CT image; Slice index 379
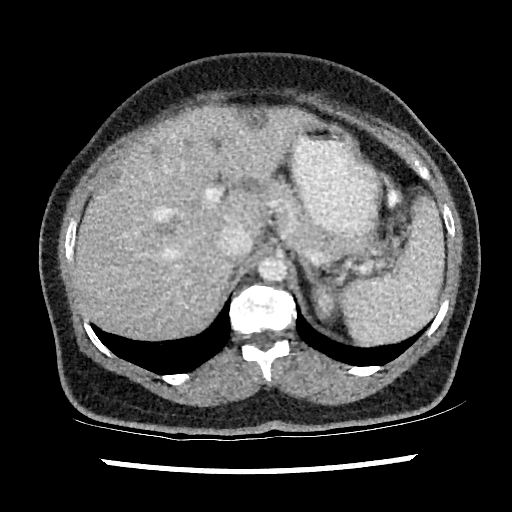

Annotated regions:
* liver: {"x1": 72, "y1": 107, "x2": 309, "y2": 338}
* focal liver lesion: {"x1": 159, "y1": 217, "x2": 177, "y2": 233}, {"x1": 151, "y1": 147, "x2": 158, "y2": 155}, {"x1": 238, "y1": 177, "x2": 264, "y2": 192}, {"x1": 242, "y1": 109, "x2": 268, "y2": 129}, {"x1": 183, "y1": 139, "x2": 192, "y2": 147}, {"x1": 104, "y1": 169, "x2": 120, "y2": 187}